FLAIR MR.
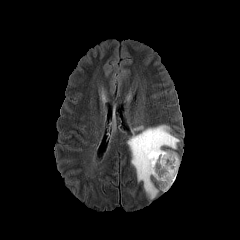
T1-weighted MR.
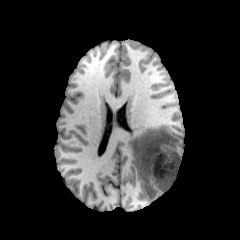
Post-contrast T1-weighted MR image.
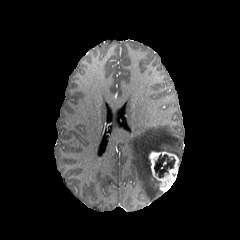
T2-weighted MRI.
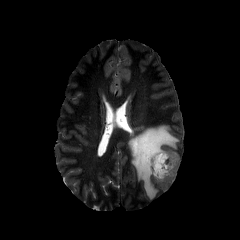
240x240. Brain.
Enhancing tumor = x1=148 y1=151 x2=179 y2=192.
Non-enhancing tumor core = x1=153 y1=153 x2=175 y2=178, x1=152 y1=178 x2=162 y2=193.
Edema = x1=127 y1=125 x2=179 y2=199.